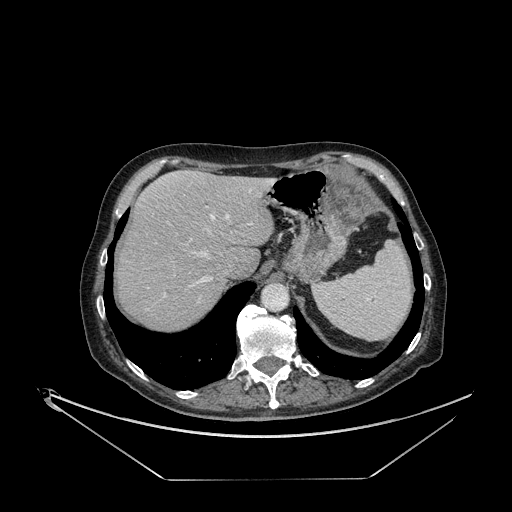 CT scan slice
liver: [118,170,274,331]